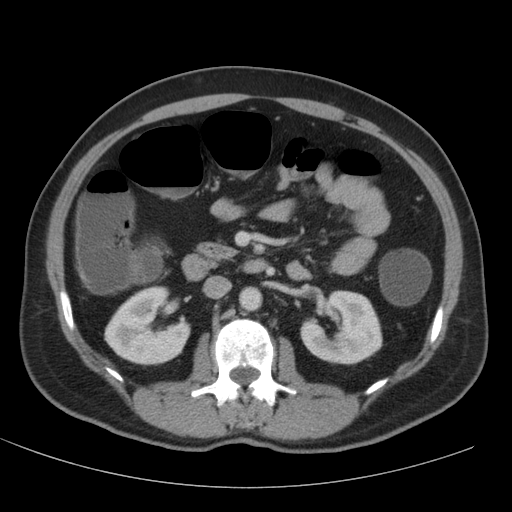

Image size 512x512. Abdomen. Computed tomography.
2 kidney regions are located at rect(105, 286, 189, 364); rect(301, 291, 381, 363).